Slice 54/155. Image size 240x240.
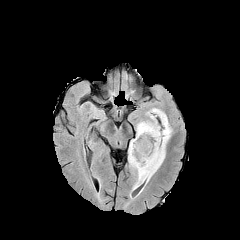
FLAIR MR.
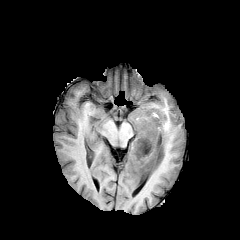
T1-weighted MRI.
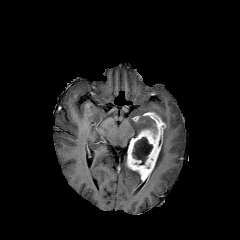
Post-contrast T1-weighted MR image of the same slice.
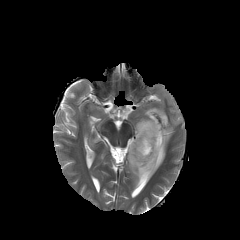
T2-weighted MR image.
The enhancing tumor is located at {"x1": 127, "y1": 112, "x2": 165, "y2": 181}. 2 non-enhancing tumor core regions appear at {"x1": 132, "y1": 137, "x2": 153, "y2": 165}, {"x1": 138, "y1": 116, "x2": 157, "y2": 135}. 3 edema regions are located at {"x1": 145, "y1": 108, "x2": 172, "y2": 179}, {"x1": 132, "y1": 170, "x2": 143, "y2": 188}, {"x1": 134, "y1": 120, "x2": 148, "y2": 136}.